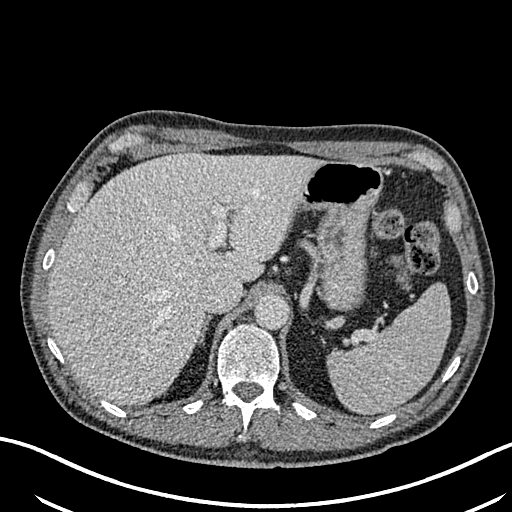

CT scan slice. The liver is located at bbox=[49, 154, 325, 405].